512x512 px, Computed tomography

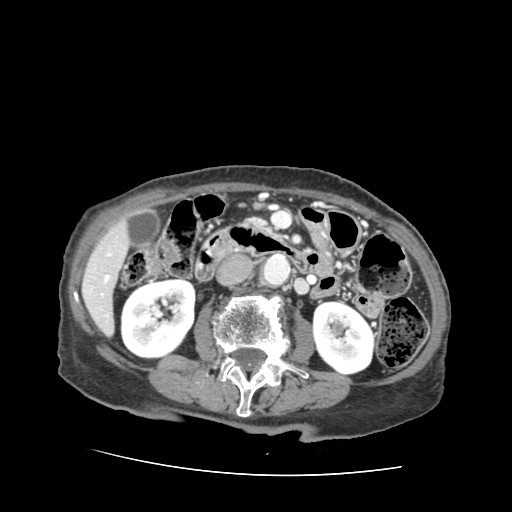

Segmented structures:
* pancreas: [243,213,274,235]